Field of view 344x344 mm. Abdomen. Slice 267 of 466. CT image.
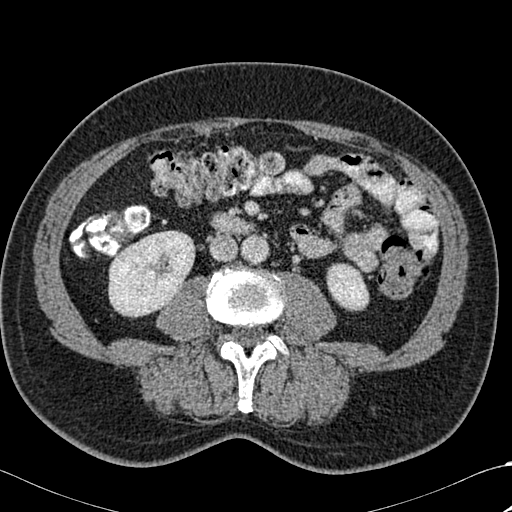

bone: 206 267 286 332, 218 335 287 412 | kidney: 109 231 194 316, 328 264 367 309